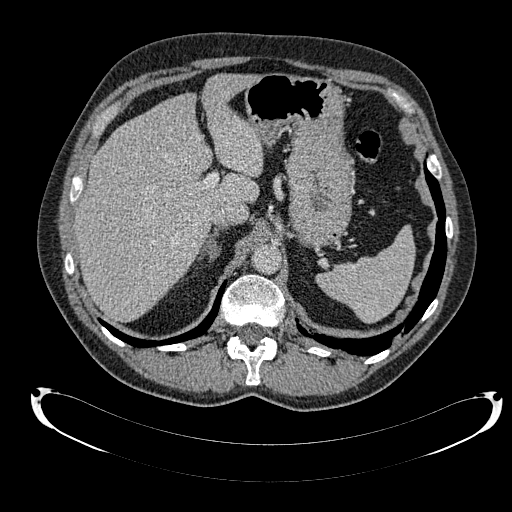
CT scan slice | 512x512

{"liver": ["203 74 262 176", "75 93 258 321"]}